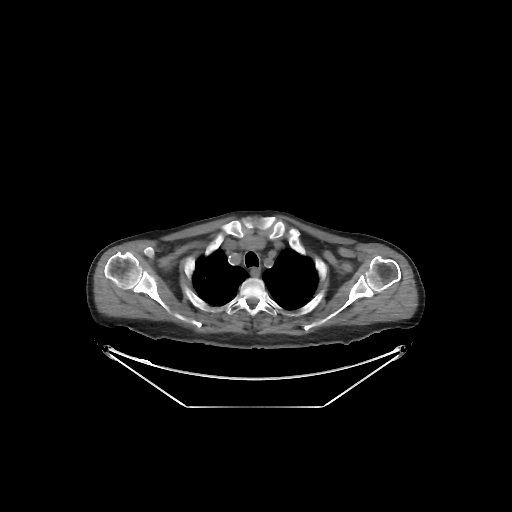
Chest, Computed tomography

lung:
  - <bbox>245, 251, 258, 267</bbox>
  - <bbox>192, 248, 249, 306</bbox>
  - <bbox>262, 248, 318, 310</bbox>
bone:
  - <bbox>145, 247, 153, 256</bbox>
  - <bbox>305, 292, 323, 308</bbox>
  - <bbox>211, 220, 252, 250</bbox>
  - <bbox>185, 287, 197, 303</bbox>
  - <bbox>261, 217, 299, 251</bbox>
  - <bbox>237, 278, 275, 316</bbox>
  - <bbox>341, 256, 400, 309</bbox>
  - <bbox>104, 252, 165, 306</bbox>